Image width 480 mm; Computed tomography; Abdomen
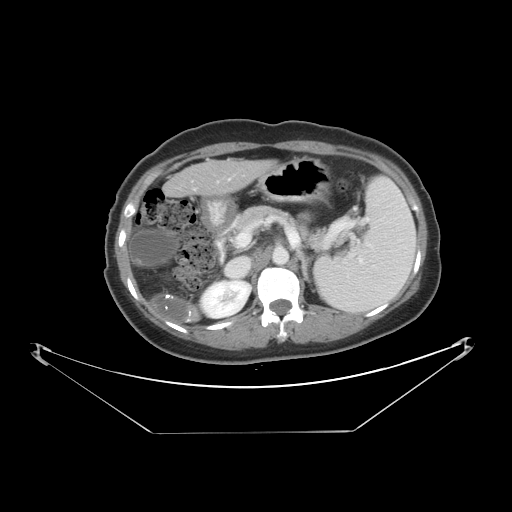 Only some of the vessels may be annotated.
* liver tumor: x1=158, y1=296, x2=190, y2=319